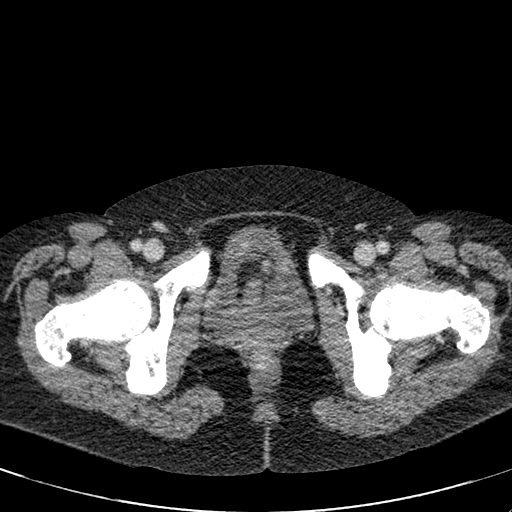

CT image | Lower abdomen

The urinary bladder lies within box=[203, 226, 313, 328].